Liver. CT. Slice index 62.

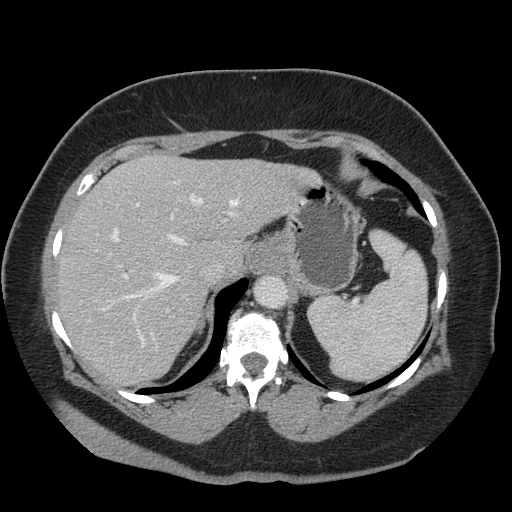

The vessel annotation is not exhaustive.
{
  "partial": true,
  "hepatic_vessel": {
    "n_total": 17,
    "boxes": [
      "124:274:177:299",
      "229:213:233:215",
      "171:182:178:184",
      "166:309:168:312",
      "138:332:144:346",
      "132:315:136:320",
      "151:332:153:338",
      "109:255:111:256",
      "191:195:201:205",
      "169:236:183:243",
      "111:228:119:241",
      "230:200:237:206",
      "171:215:172:218",
      "122:274:127:279",
      "100:301:113:311"
    ]
  }
}